FLAIR MR image.
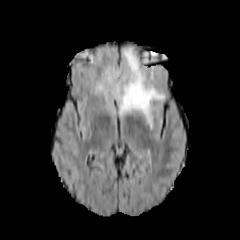
T1-weighted MRI.
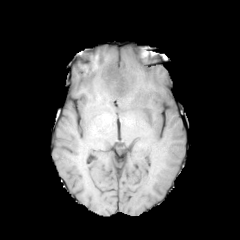
Post-contrast T1-weighted magnetic resonance.
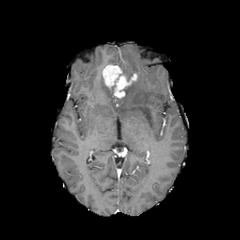
T2-weighted MR image.
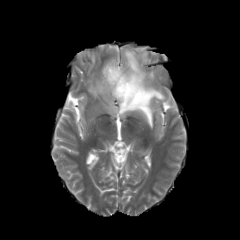
Brain
Segmented structures:
• edema: [117,49,164,128], [91,78,106,91]
• enhancing tumor: [102,64,136,98]
• non-enhancing tumor core: [120,85,130,101]